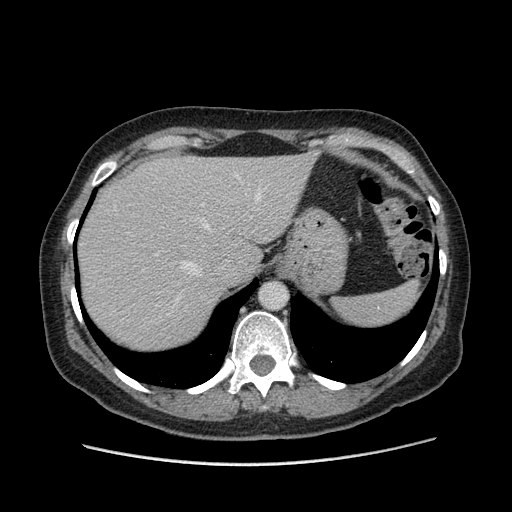 CT image

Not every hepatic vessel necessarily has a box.
hepatic_vessel:
  - 190:216:214:232
  - 132:290:134:291
  - 155:253:158:255
  - 179:260:201:276
  - 252:205:260:209
  - 255:194:260:201